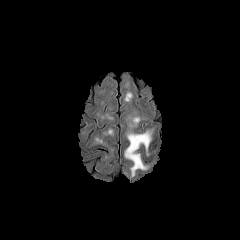
FLAIR magnetic resonance.
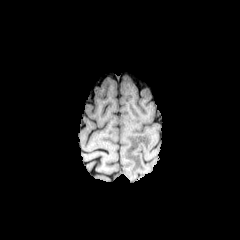
T1-weighted MR.
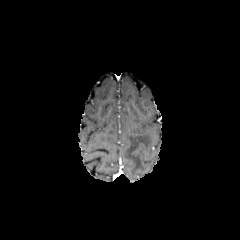
Post-contrast T1-weighted MR of the same slice.
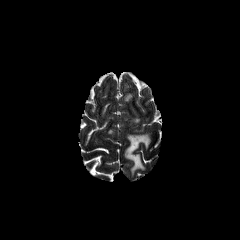
T2-weighted MRI.
Head
edema:
  - <bbox>125, 132, 151, 176</bbox>